CT scan slice.

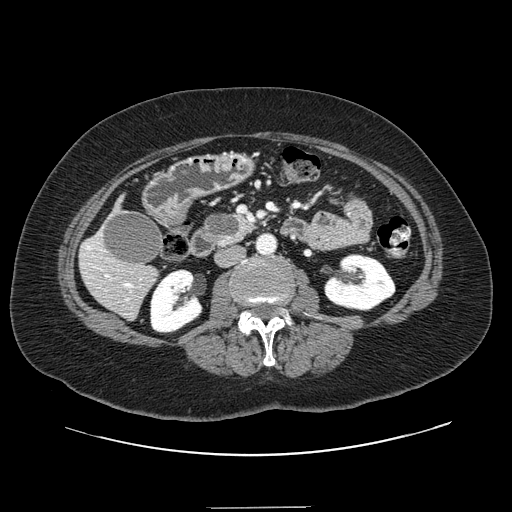

<segmentation>
  <pancreas>202,211,254,247</pancreas>
  <pancreatic_tumor>207,214,239,237</pancreatic_tumor>
</segmentation>